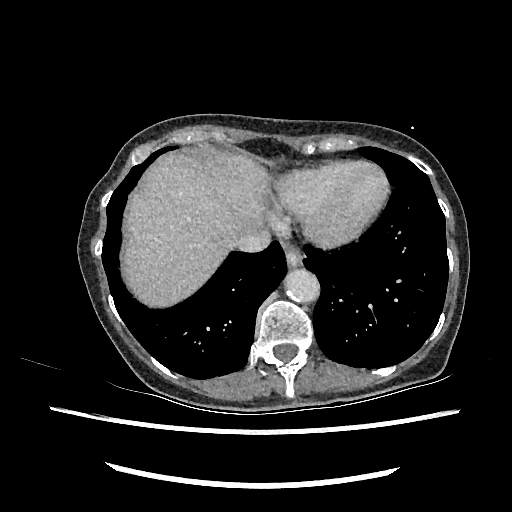

CT slice; Abdomen; 512x512 px

Segmented structures:
- liver: rect(126, 156, 268, 305)